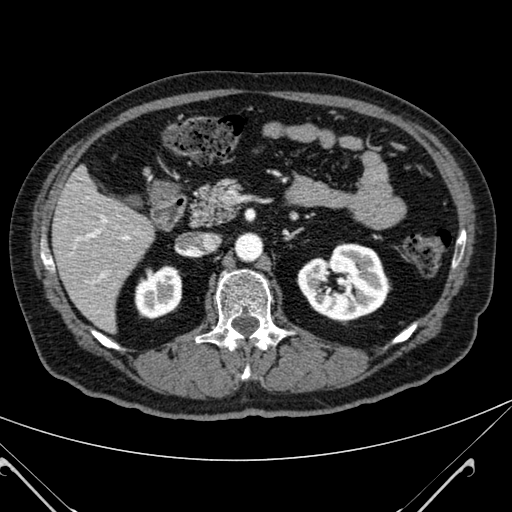 CT slice
Liver = bbox(50, 177, 152, 330).
Kidney = bbox(136, 267, 180, 316); bbox(299, 244, 387, 319).